Slice index 11, Pelvis
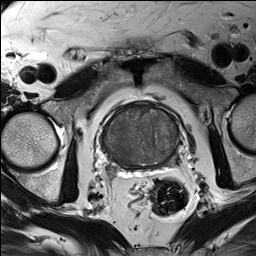
T2-weighted MRI.
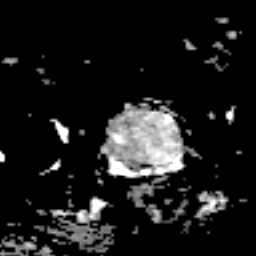
ADC magnetic resonance.
<segmentation>
  <prostate><bbox>105, 107, 176, 166</bbox></prostate>
</segmentation>